Liver. CT. Field of view 451 mm wide, 2.00 mm slice spacing.
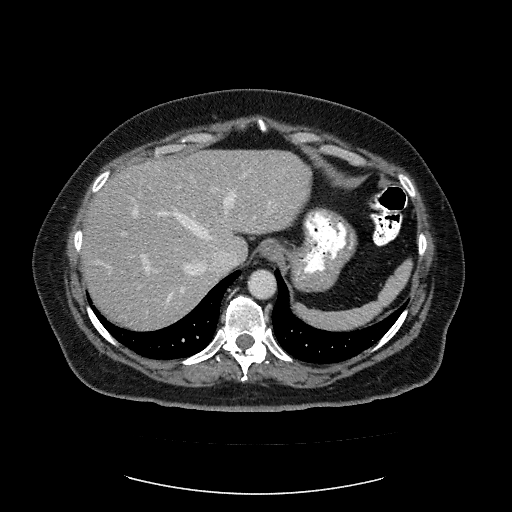

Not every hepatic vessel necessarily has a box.
<segmentation>
  <hepatic_vessel><box>185,264,205,274</box>, <box>243,173,246,175</box>, <box>141,254,155,273</box>, <box>158,211,210,238</box>, <box>109,267,112,272</box>, <box>269,203,275,206</box>, <box>167,293,171,302</box>, <box>225,192,234,212</box>, <box>210,187,217,190</box>, <box>97,261,100,262</box>, <box>133,206,137,217</box>, <box>131,198,134,200</box>, <box>121,232,125,235</box>, <box>182,288,184,292</box>, <box>178,184,181,188</box></hepatic_vessel>
</segmentation>